Slice index 118. CT slice. 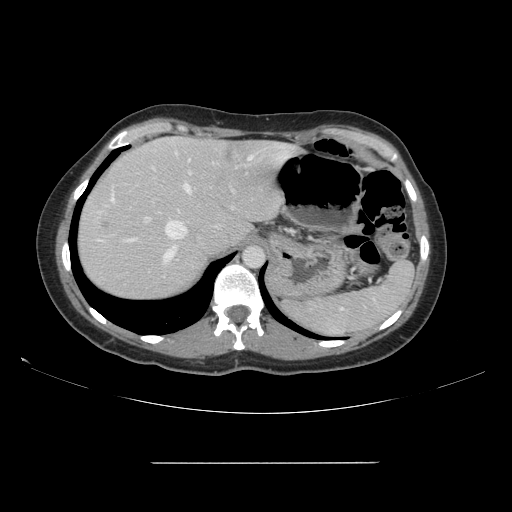

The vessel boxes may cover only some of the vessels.
liver tumor: bbox=[224, 147, 234, 162] | hepatic vessel: bbox=[176, 152, 177, 154]; bbox=[162, 244, 177, 263]; bbox=[165, 220, 186, 238]; bbox=[111, 186, 114, 202]; bbox=[188, 171, 191, 173]; bbox=[231, 189, 233, 191]; bbox=[97, 212, 100, 212]; bbox=[271, 145, 279, 147]; bbox=[278, 157, 283, 159]; bbox=[212, 162, 215, 164]; bbox=[248, 154, 255, 159]; bbox=[125, 238, 136, 240]; bbox=[144, 217, 149, 221]; bbox=[183, 183, 190, 192]